CT 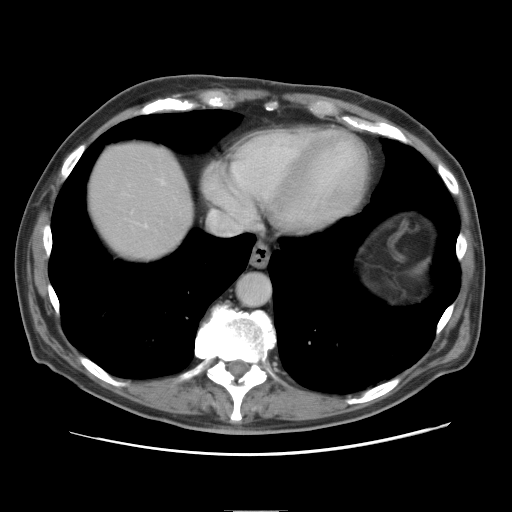
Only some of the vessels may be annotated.
Hepatic vessel: bounding box x1=144, y1=225, x2=146, y2=227.